512x512 px; CT scan slice; Image width 369 mm

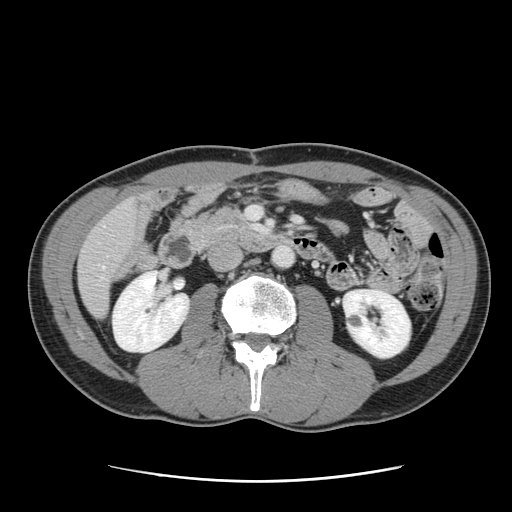

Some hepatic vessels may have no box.
Hepatic vessel = region(102, 266, 104, 269).